CT 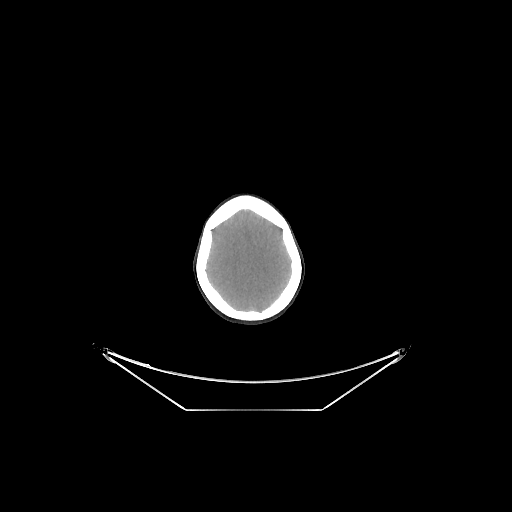 {
  "brain": [
    {"x1": 205, "y1": 209, "x2": 291, "y2": 312}
  ]
}